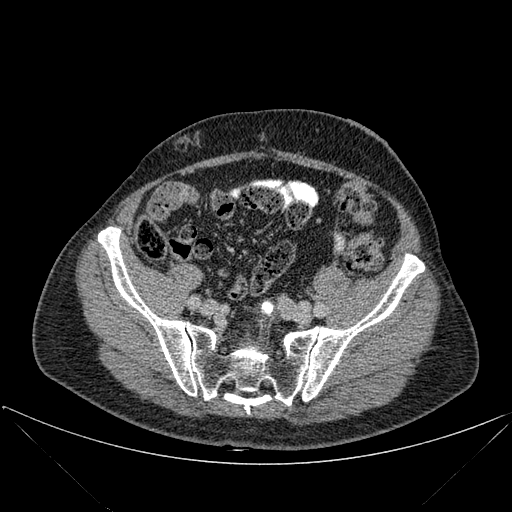

CT scan slice
bone: rect(224, 392, 271, 413); rect(98, 227, 424, 405); rect(262, 302, 272, 313)